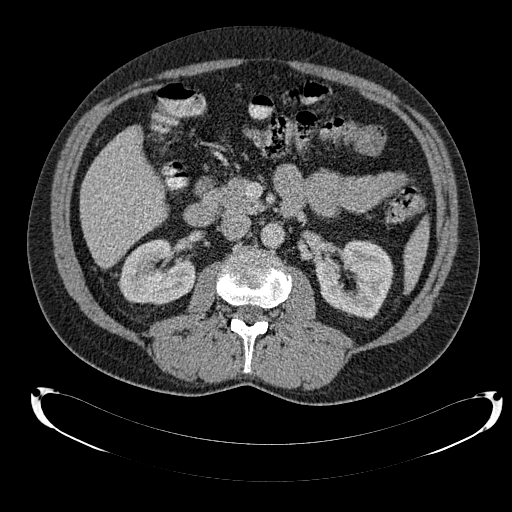 CT.
<segmentation>
  <kidney>l=316, t=241, r=392, b=317; l=120, t=240, r=194, b=303</kidney>
  <liver>l=79, t=126, r=165, b=268</liver>
</segmentation>